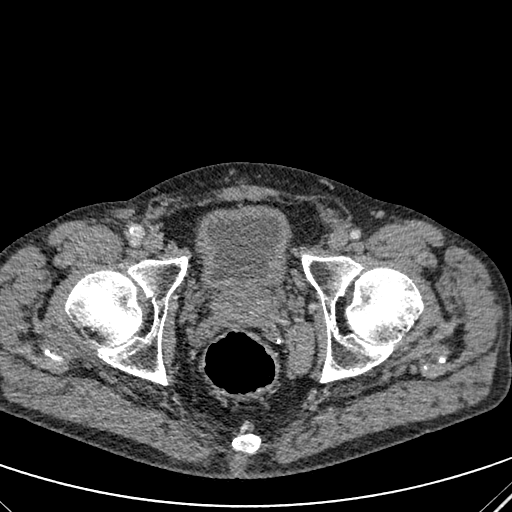 Lower abdomen, CT image
• urinary bladder: left=208, top=212, right=279, bottom=289